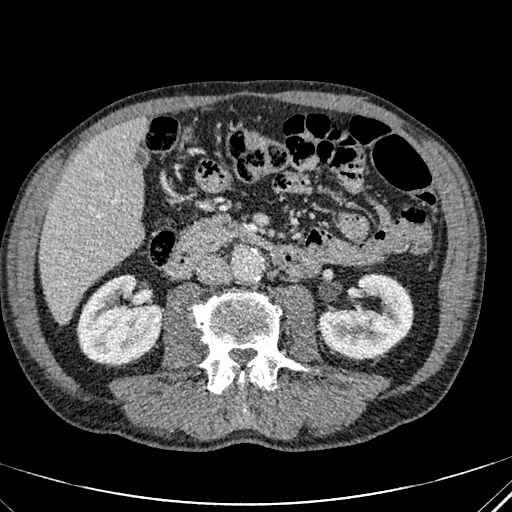 Abdomen, Computed tomography, Image size 512x512
<segmentation>
  <kidney>x1=78, y1=276, x2=161, y2=363; x1=320, y1=275, x2=412, y2=358</kidney>
  <liver>x1=40, y1=118, x2=145, y2=322</liver>
</segmentation>